FLAIR MR image.
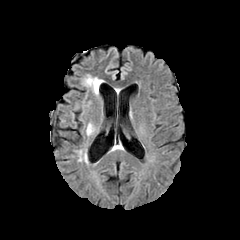
T1-weighted MR image.
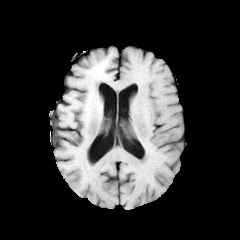
Post-contrast T1-weighted magnetic resonance.
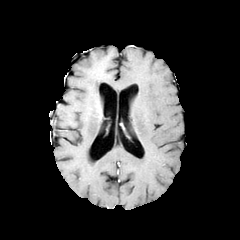
T2-weighted magnetic resonance.
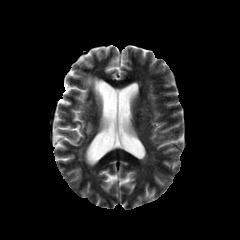
Image size 240x240, Brain
edema: box(84, 121, 95, 135); box(82, 99, 91, 110); box(82, 74, 104, 102); box(76, 149, 87, 162)